Field of view 346x346 mm | CT scan slice | Abdomen | Image size 512x512

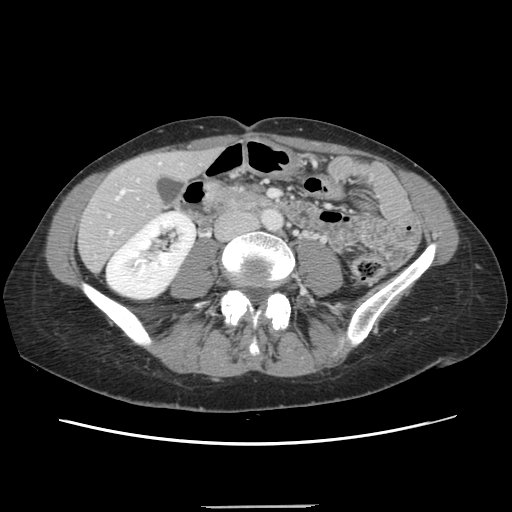
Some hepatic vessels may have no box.
• hepatic vessel: (115,196,118,199), (109,231,111,234), (120,190,124,194)